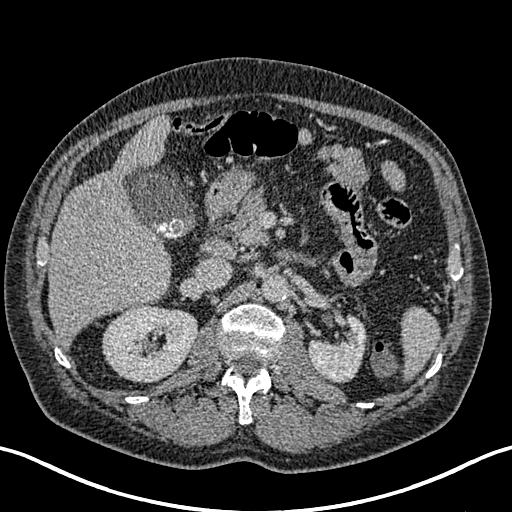 CT image.

2 kidney regions appear at (x1=103, y1=306, x2=196, y2=381), (x1=309, y1=317, x2=365, y2=381). The liver appears at (x1=49, y1=116, x2=172, y2=346).